Brain.
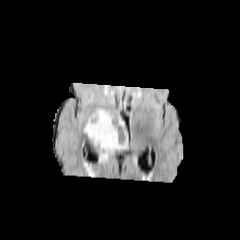
FLAIR MRI.
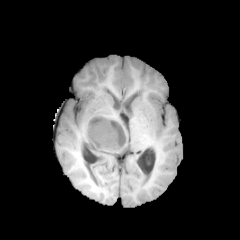
T1-weighted MR image.
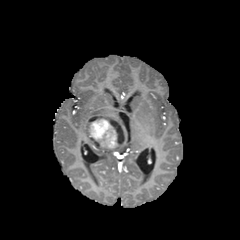
Post-contrast T1-weighted MRI.
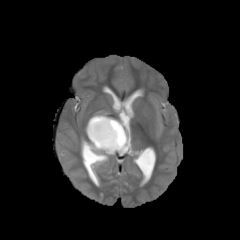
T2-weighted magnetic resonance.
enhancing_tumor:
  - rect(86, 118, 118, 149)
edema:
  - rect(101, 145, 127, 154)
non-enhancing_tumor_core:
  - rect(84, 114, 128, 149)